Image width 240 mm.
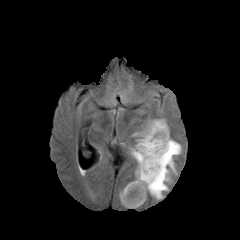
FLAIR MR image.
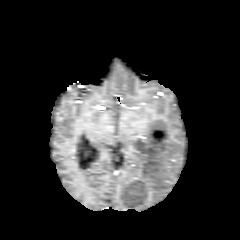
T1-weighted MR image of the same slice.
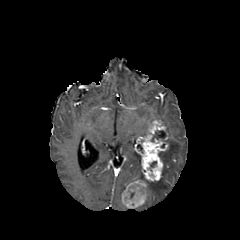
Same slice, post-contrast T1-weighted MR.
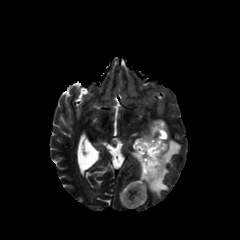
T2-weighted MR image of the same slice.
<segmentation>
  <enhancing_tumor>120:175:147:208, 134:120:168:181</enhancing_tumor>
  <non-enhancing_tumor_core>152:131:166:140, 128:190:136:199</non-enhancing_tumor_core>
  <edema>131:148:142:178, 147:136:181:199</edema>
</segmentation>